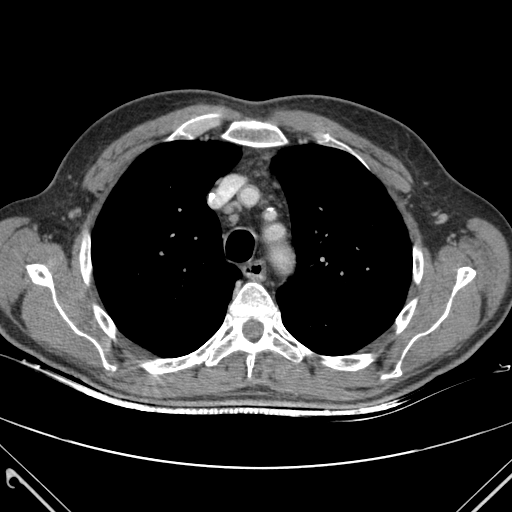

Thorax. 512x512 px. CT. {"bone": ["<box>27,264,115,370</box>", "<box>94,306,114,337</box>", "<box>142,283,311,376</box>", "<box>322,354,372,370</box>", "<box>80,238,91,283</box>", "<box>381,362,401,378</box>", "<box>413,248,422,282</box>", "<box>403,267,475,354</box>", "<box>222,121,286,146</box>", "<box>168,114,222,139</box>", "<box>322,134,360,160</box>", "<box>396,299,416,332</box>"], "lung": ["<box>271,144,412,355</box>", "<box>91,140,241,357</box>"]}